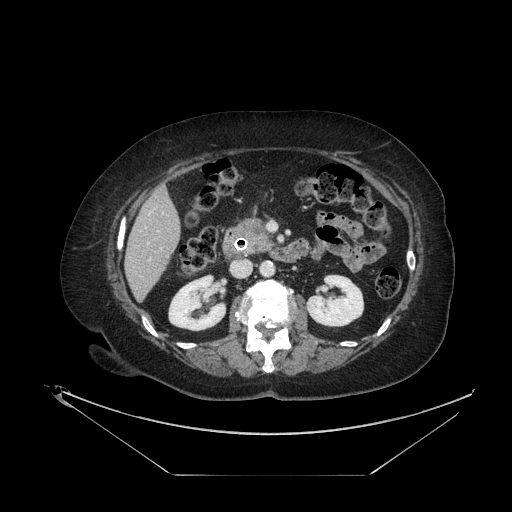 CT slice.
{
  "pancreatic_tumor": [
    "249, 222, 261, 234"
  ],
  "pancreas": [
    "228, 219, 274, 256"
  ]
}